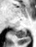
MRI | Medial temporal lobe
The posterior hippocampus is at [13, 29, 26, 37].